Slice 116 of 155, 240x240 px
FLAIR MR.
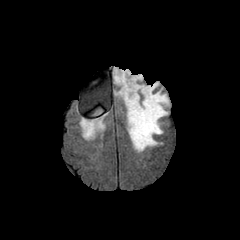
T1-weighted MR.
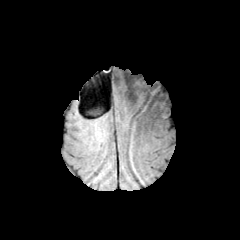
Post-contrast T1-weighted magnetic resonance.
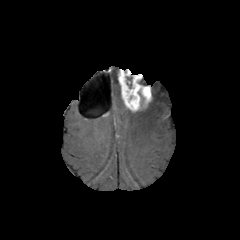
T2-weighted MR.
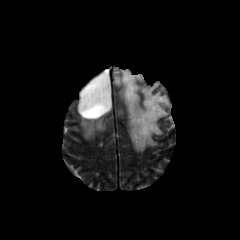
{"edema": ["126:84:169:151", "81:120:103:137", "113:68:119:87", "92:108:101:115"], "enhancing_tumor": ["118:69:151:110"]}